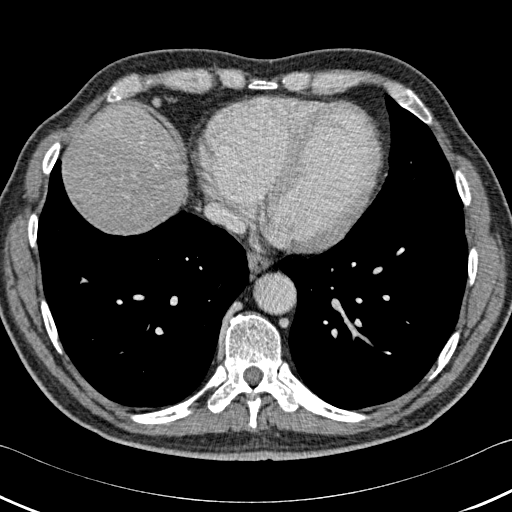 CT slice
11 bone regions are located at [28, 214, 37, 246], [108, 83, 128, 101], [398, 90, 431, 123], [41, 301, 61, 353], [249, 81, 277, 88], [42, 142, 59, 173], [456, 170, 470, 205], [247, 398, 260, 427], [131, 315, 368, 424], [468, 248, 477, 284], [429, 332, 458, 379]. 2 lung regions are located at [270, 93, 468, 409], [37, 158, 250, 407]. The liver is located at [75, 110, 181, 233].